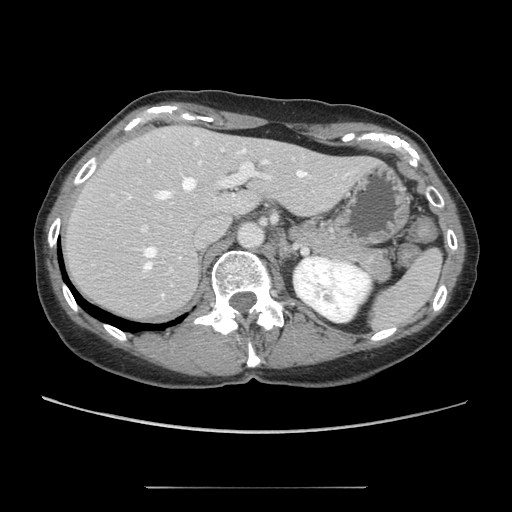 Abdomen | Computed tomography
pancreas:
  - 289,219,350,257